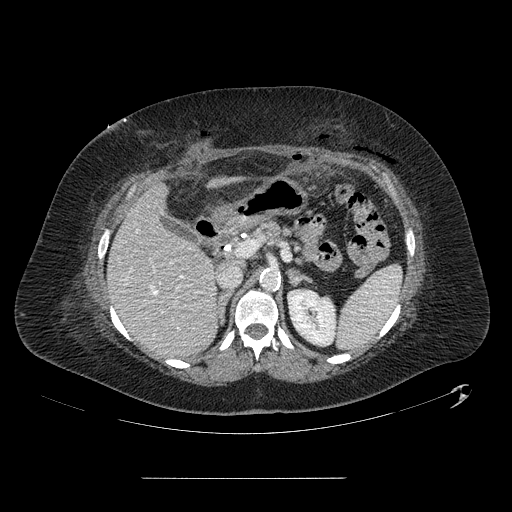 512x512, CT
{
  "pancreas": [
    "251:221:293:241"
  ]
}